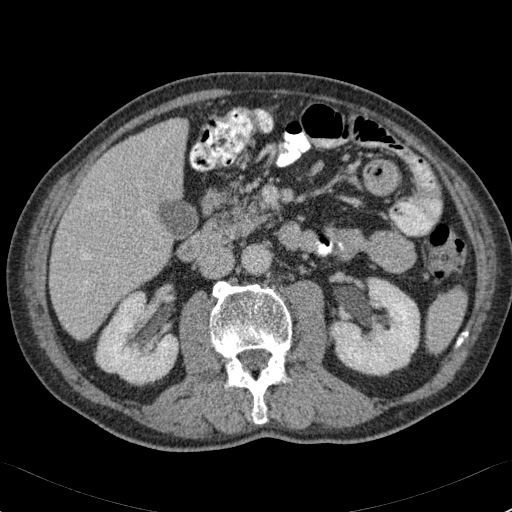
CT image.
Kidney = rect(96, 293, 177, 383); rect(331, 278, 419, 374).
Liver = rect(50, 119, 187, 338).